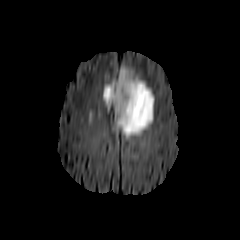
FLAIR magnetic resonance.
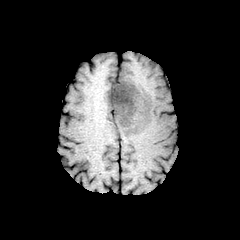
T1-weighted MRI.
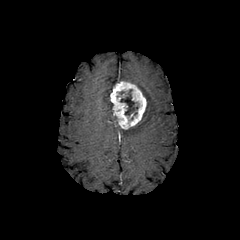
Post-contrast T1-weighted MR.
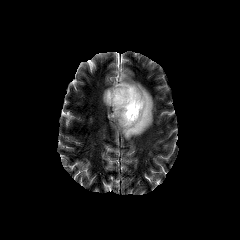
T2-weighted MRI of the same slice.
Image size 240x240
Non-enhancing tumor core — [120, 94, 139, 120].
Edema — [103, 83, 113, 108], [118, 67, 154, 139].
Enhancing tumor — [109, 79, 146, 129].